Image width 240 mm. Slice index 51.
FLAIR magnetic resonance.
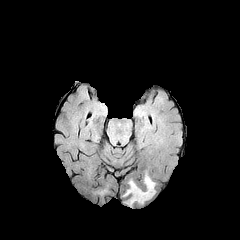
T1-weighted MR.
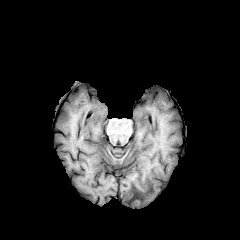
Post-contrast T1-weighted MR.
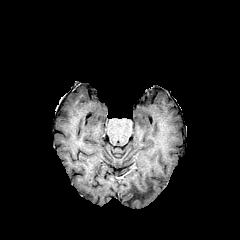
T2-weighted MR image.
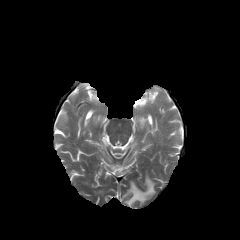
edema: 123,175,155,206